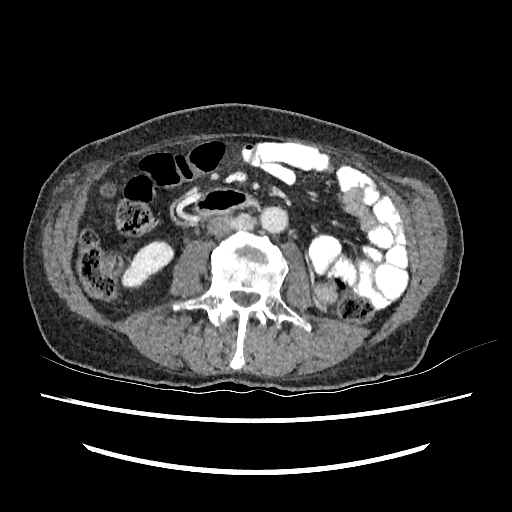

CT slice

The kidney is located at <box>123,242,172,286</box>.